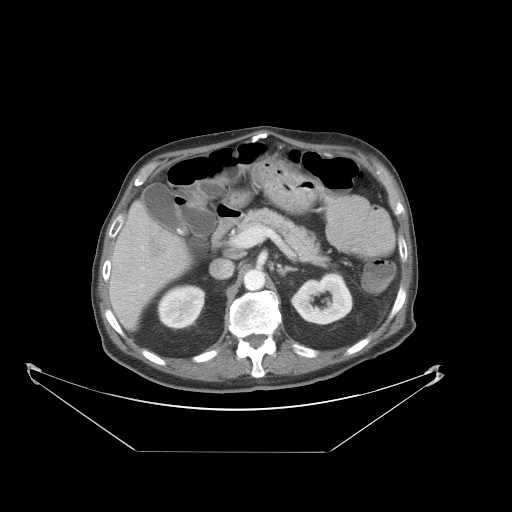
Abdomen. CT scan slice.
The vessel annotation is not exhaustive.
4 hepatic vessel regions are bounded by box=[234, 226, 260, 246]; box=[141, 285, 144, 287]; box=[141, 267, 143, 269]; box=[141, 247, 144, 249]. The liver tumor appears at box=[146, 232, 166, 259].